FLAIR MR image.
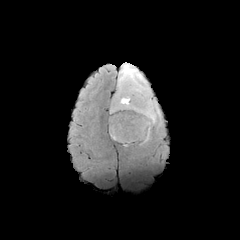
T1-weighted magnetic resonance.
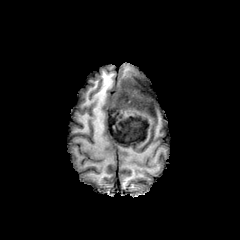
Post-contrast T1-weighted magnetic resonance.
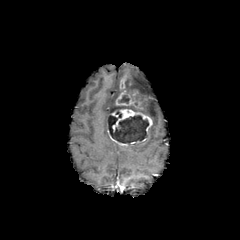
T2-weighted MR image.
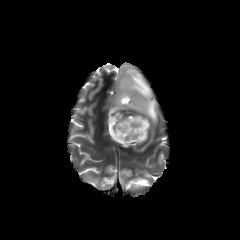
240x240; Brain
Findings:
* enhancing tumor: bbox=[112, 109, 152, 133]; bbox=[116, 90, 135, 105]; bbox=[107, 130, 128, 148]
* edema: bbox=[148, 101, 160, 124]; bbox=[117, 62, 151, 99]
* non-enhancing tumor core: bbox=[108, 76, 151, 145]